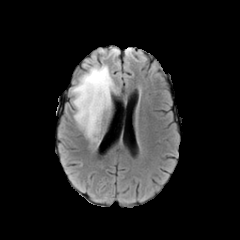
FLAIR magnetic resonance.
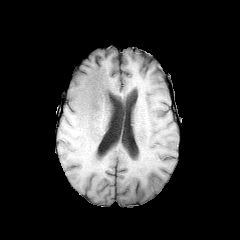
T1-weighted magnetic resonance.
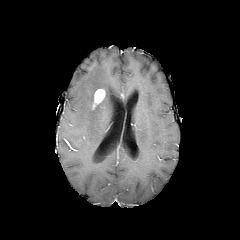
Post-contrast T1-weighted MRI.
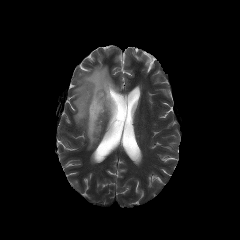
Same slice, T2-weighted MRI.
Head
Findings:
- enhancing tumor: [92,89,105,109]
- edema: [71,64,118,143]